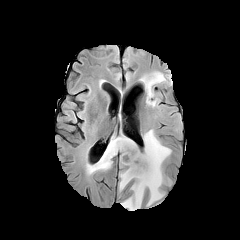
FLAIR magnetic resonance.
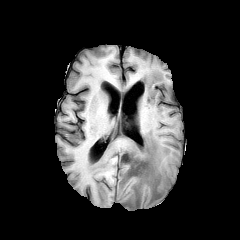
T1-weighted MR of the same slice.
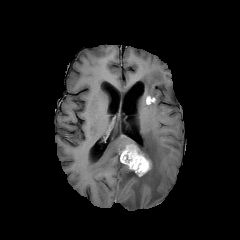
Post-contrast T1-weighted magnetic resonance.
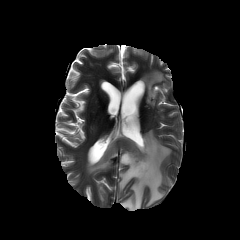
T2-weighted MR of the same slice.
<segmentation>
  <non-enhancing_tumor_core><bbox>122, 138, 153, 177</bbox></non-enhancing_tumor_core>
  <edema><bbox>143, 71, 165, 106</bbox>, <bbox>86, 134, 127, 173</bbox>, <bbox>119, 130, 171, 209</bbox></edema>
  <enhancing_tumor><bbox>120, 144, 151, 175</bbox></enhancing_tumor>
</segmentation>